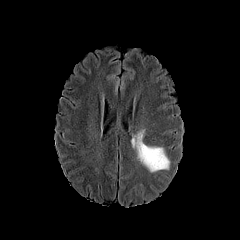
FLAIR MR image.
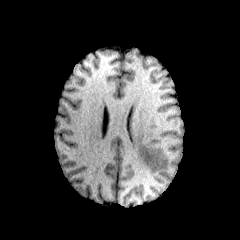
Same slice, T1-weighted magnetic resonance.
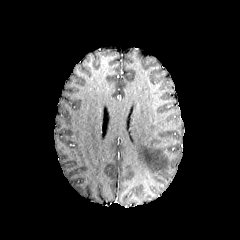
Post-contrast T1-weighted MRI.
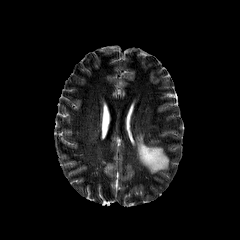
Same slice, T2-weighted MR.
Head
{"edema": ["left=136, top=132, right=168, bottom=171"]}